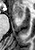

MR image
The anterior hippocampus is located at x1=13 y1=6 x2=23 y2=17.